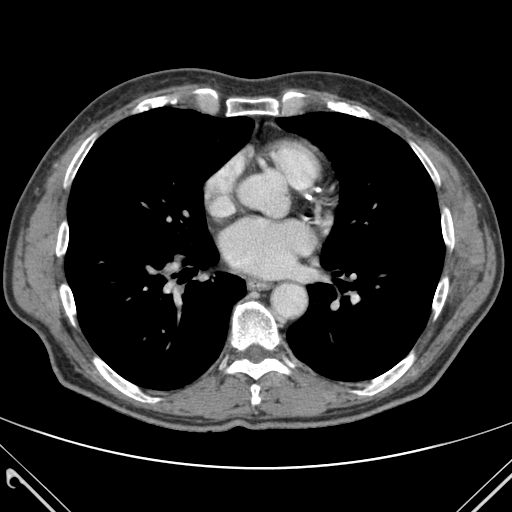
CT image; Chest

<segmentation>
  <lung><box>65,107,254,389</box>, <box>277,112,444,380</box></lung>
  <bone><box>433,278,447,317</box>, <box>194,89,219,100</box>, <box>232,302,278,349</box>, <box>60,284,75,323</box>, <box>441,209,453,247</box>, <box>132,97,167,111</box>, <box>325,102,370,116</box>, <box>356,355,413,395</box>, <box>225,92,305,115</box>, <box>94,358,158,402</box>, <box>413,145,439,182</box>, <box>56,223,68,264</box>, <box>227,359,288,378</box>, <box>65,136,93,184</box>, <box>251,385,260,403</box></bone>
</segmentation>